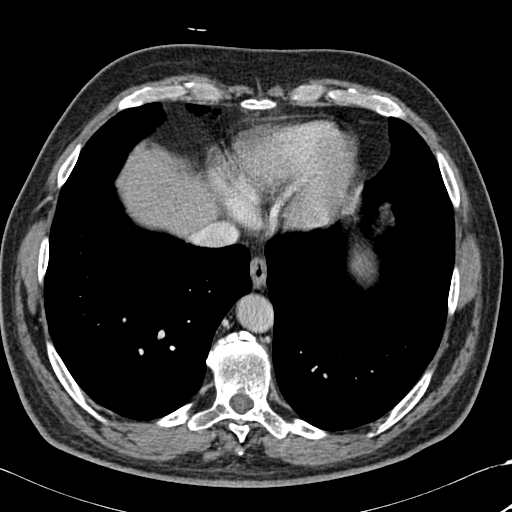 CT slice. Abdomen.

3 lung regions appear at left=264, top=117, right=454, bottom=431; left=186, top=104, right=220, bottom=118; left=44, top=102, right=252, bottom=420. 10 bone regions appear at left=158, top=331, right=324, bottom=441; left=244, top=99, right=269, bottom=108; left=448, top=271, right=459, bottom=312; left=119, top=84, right=181, bottom=108; left=438, top=154, right=459, bottom=205; left=38, top=239, right=48, bottom=278; left=48, top=345, right=94, bottom=414; left=378, top=373, right=430, bottom=431; left=351, top=90, right=401, bottom=116; left=58, top=146, right=79, bottom=185. The liver appears at left=122, top=159, right=214, bottom=238.